Slice index 59. 512x512. Computed tomography.
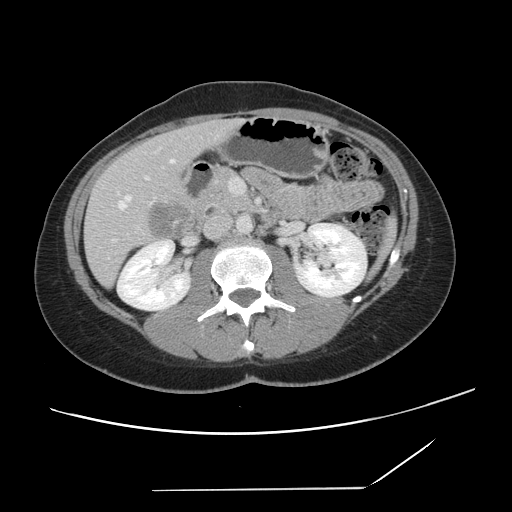
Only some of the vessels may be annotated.
liver tumor: bbox=[150, 201, 189, 240] | hepatic vessel: bbox=[145, 177, 148, 179]; bbox=[150, 202, 152, 203]; bbox=[154, 151, 157, 152]; bbox=[112, 239, 115, 241]; bbox=[170, 160, 174, 162]; bbox=[117, 192, 118, 193]; bbox=[119, 196, 130, 208]